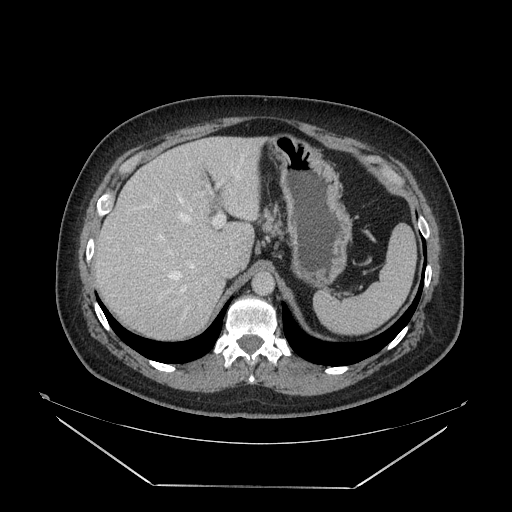 Computed tomography
Pancreas: bounding box rect(263, 213, 279, 234).